CT scan slice; Abdomen; 512x512 px

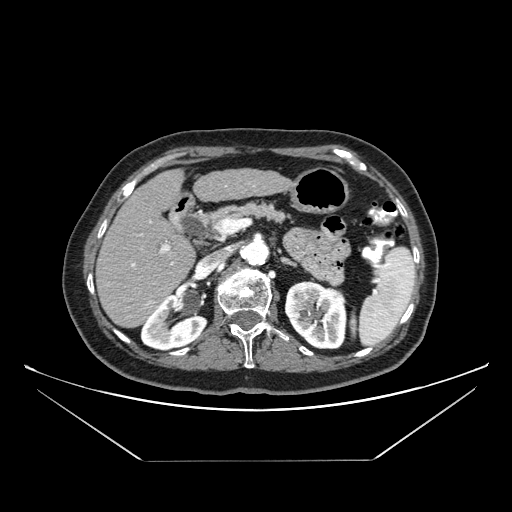
The pancreas lies within left=181, top=202, right=288, bottom=243.